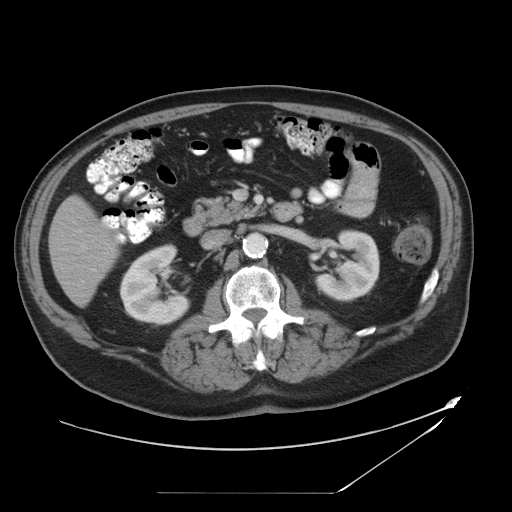 Computed tomography. Liver.

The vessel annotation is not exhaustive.
5 hepatic vessel regions are bounded by 77 243 87 253, 89 255 92 258, 101 242 113 250, 81 280 83 282, 92 269 95 271.